Slice 511 of 733 | CT scan slice | Abdomen 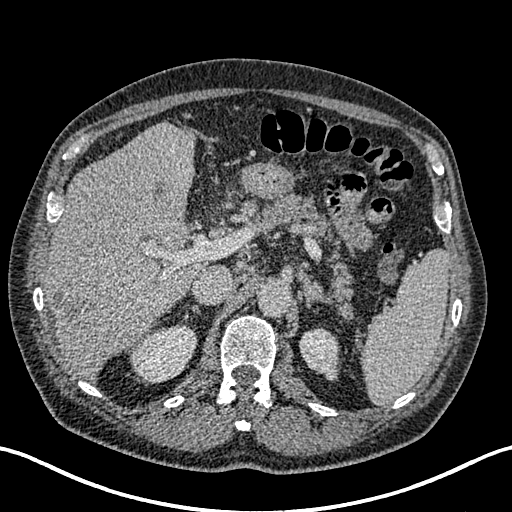
2 kidney regions are bounded by 132,327,195,381; 300,329,337,378. 3 focal liver lesion regions are located at 51,289,90,326; 166,233,181,244; 151,180,172,201. The liver lies within 45,125,204,378.